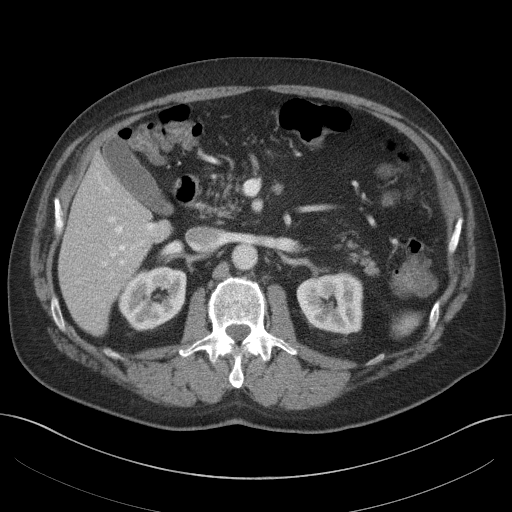

Abdomen. CT image.

The liver lies within [58, 155, 154, 334]. 2 kidney regions are bounded by [120, 269, 185, 327], [297, 275, 361, 331].